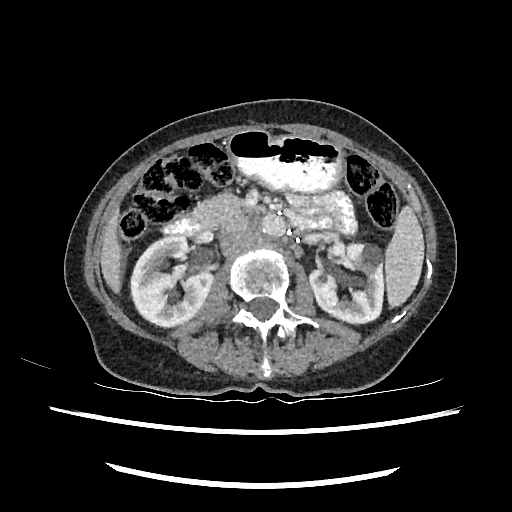

CT image
Liver: bounding box (left=101, top=212, right=119, bottom=290).
Kidney: bounding box (left=131, top=236, right=212, bottom=326), (left=310, top=244, right=383, bottom=322).